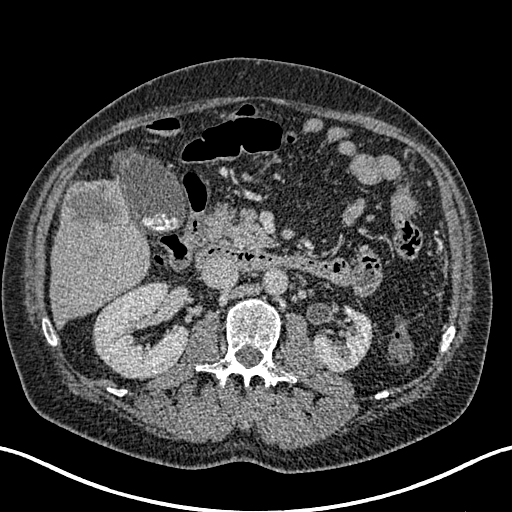 512x512. CT scan slice. liver: [50, 204, 150, 326], [96, 179, 122, 194] | hepatic lesion: [64, 180, 126, 229] | kidney: [314, 309, 371, 371], [95, 283, 187, 377]